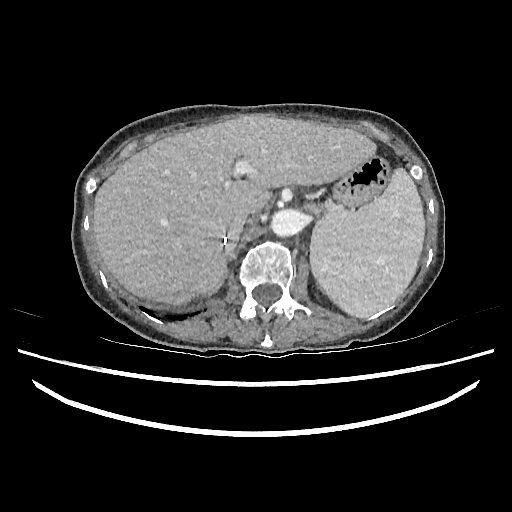 Image size 512x512 | CT image | Abdomen

{
  "liver": [
    "[x1=94, y1=114, x2=374, y2=304]"
  ]
}